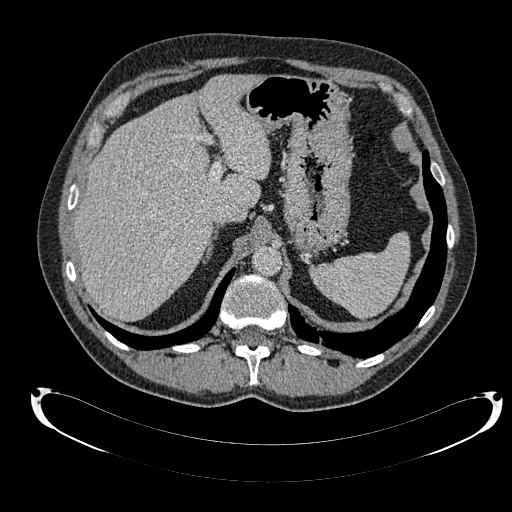
CT image.
{"liver": ["box=[75, 75, 269, 319]"]}